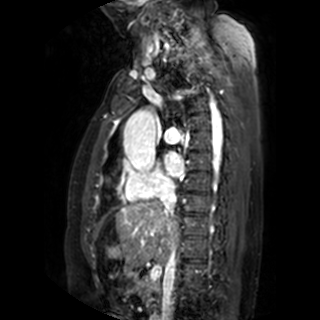 Magnetic resonance. Cardiac.

The left atrium is bounded by [166, 152, 183, 176].